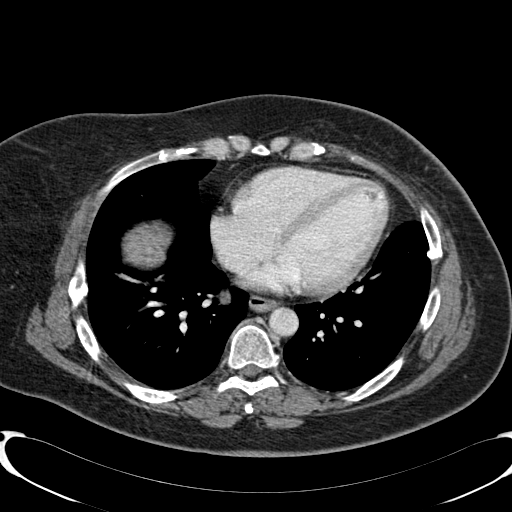
CT slice | 512x512 | Abdomen
Liver — (125,222,173,267).